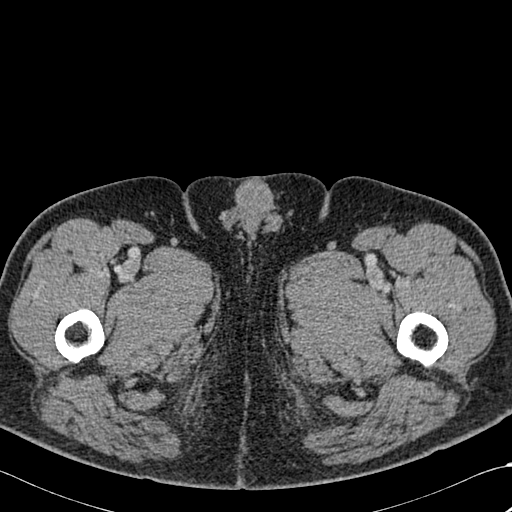
CT scan slice
Annotated regions:
- bone: box=[55, 309, 104, 362]; box=[397, 312, 447, 365]